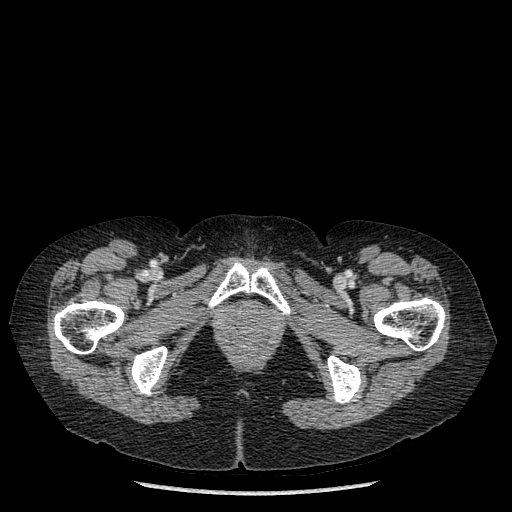
CT scan slice. 512x512 px.

5 bone regions appear at (left=53, top=300, right=124, bottom=354), (left=327, top=355, right=361, bottom=403), (left=373, top=297, right=445, bottom=350), (left=130, top=346, right=167, bottom=395), (left=208, top=259, right=290, bottom=315).